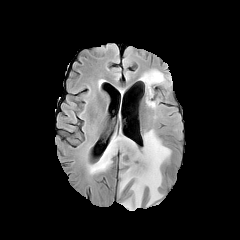
FLAIR magnetic resonance.
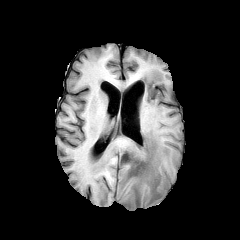
T1-weighted MRI.
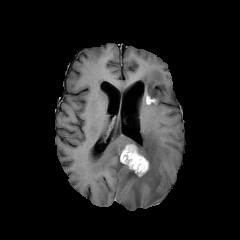
Post-contrast T1-weighted MR image.
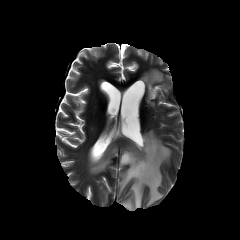
T2-weighted magnetic resonance.
Image size 240x240. Head.
Enhancing tumor — rect(120, 145, 148, 175).
Edema — rect(90, 132, 137, 173); rect(119, 130, 171, 209); rect(140, 70, 164, 107).
Non-enhancing tumor core — rect(128, 154, 151, 178).